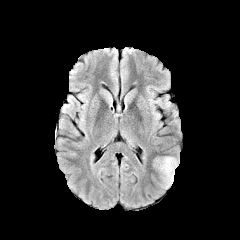
FLAIR MRI.
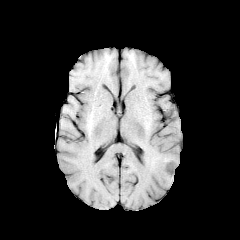
T1-weighted magnetic resonance.
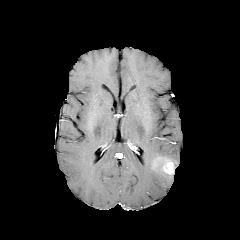
Post-contrast T1-weighted MR image of the same slice.
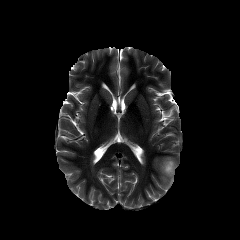
T2-weighted MR.
Brain
The enhancing tumor lies within 163:161:174:174. The edema appears at 158:156:177:188.